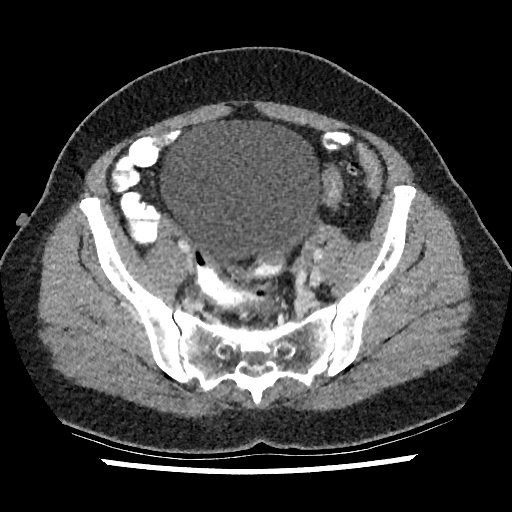

Lower abdomen, CT image
Urinary bladder at [160,120,321,266].